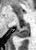
MRI, Medial temporal lobe
• posterior hippocampus: 14, 25, 29, 38